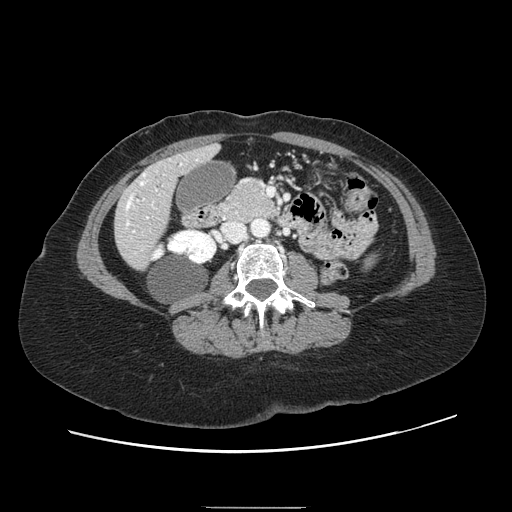
CT.
The pancreas is located at bbox(222, 180, 275, 223).